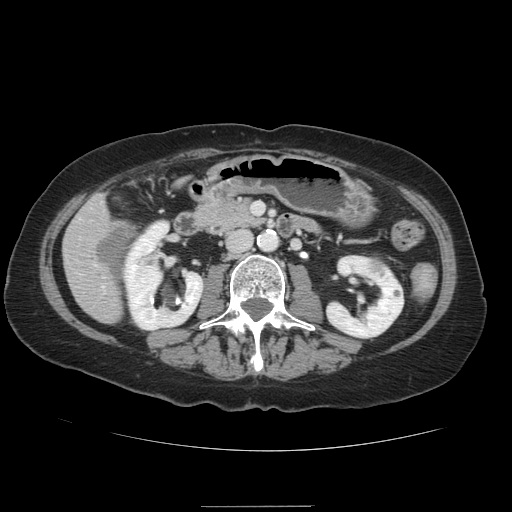 CT image
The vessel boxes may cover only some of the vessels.
The liver tumor is at 97 223 131 281.